Slice index 103 | 240x240
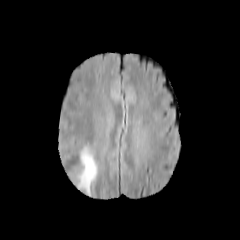
FLAIR MR.
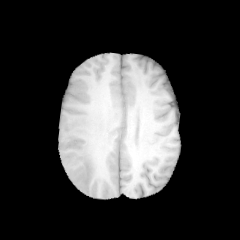
T1-weighted MRI.
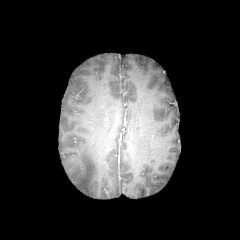
Post-contrast T1-weighted magnetic resonance.
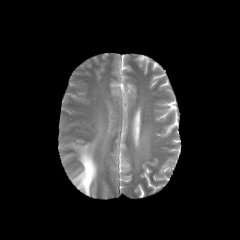
T2-weighted MR of the same slice.
The edema lies within [73,143,97,194].